240x240 | Head | Field of view 240 mm wide, 1.00 mm slice spacing
FLAIR magnetic resonance.
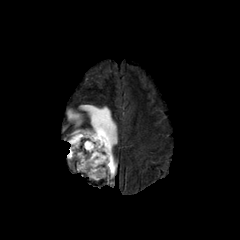
T1-weighted MR image.
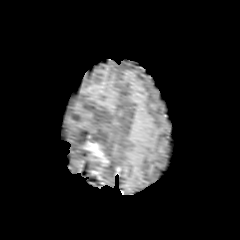
Post-contrast T1-weighted MR.
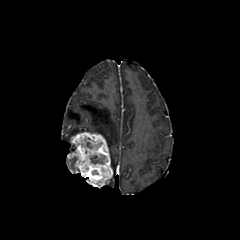
T2-weighted MR.
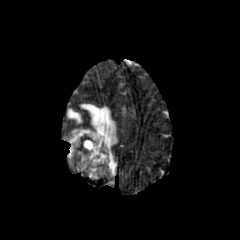
Enhancing tumor at bbox(66, 129, 113, 183).
Edema at bbox(79, 104, 117, 150); bbox(111, 151, 117, 174); bbox(67, 110, 81, 125).